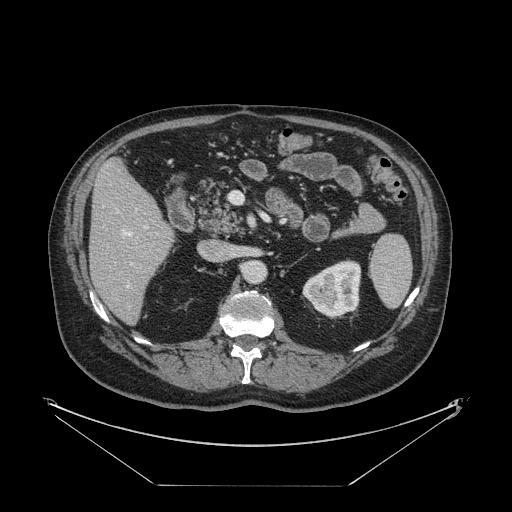

Computed tomography; 512x512

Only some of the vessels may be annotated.
Hepatic vessel at <bbox>116, 210, 117, 212</bbox>, <bbox>144, 226, 146, 227</bbox>.